Slice 77/127; CT scan slice; Field of view 360x360 mm 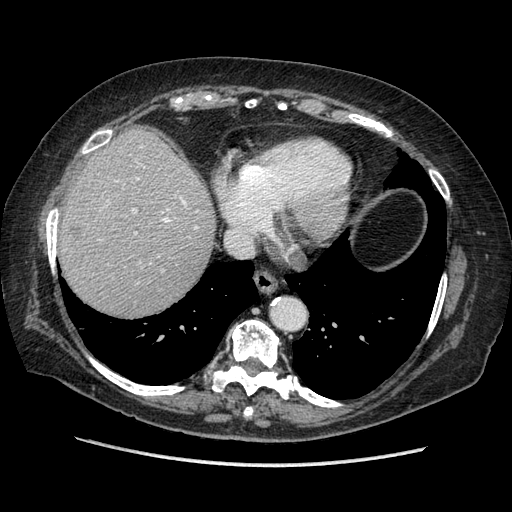
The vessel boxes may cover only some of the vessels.
hepatic vessel: 133, 209, 135, 212; 164, 218, 168, 220; 162, 269, 163, 270